FLAIR MR.
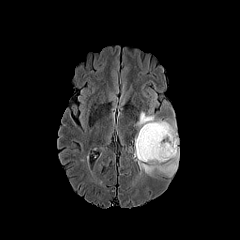
T1-weighted magnetic resonance.
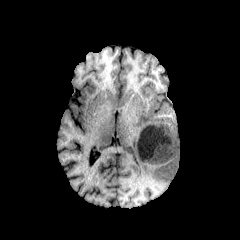
Post-contrast T1-weighted MRI.
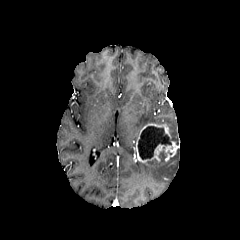
T2-weighted MR image.
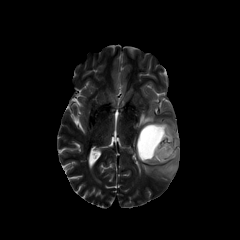
240x240 px
Edema: [x1=138, y1=149, x2=178, y2=176], [x1=133, y1=100, x2=178, y2=147].
Non-enhancing tumor core: [x1=137, y1=126, x2=171, y2=160].
Enhancing tumor: [x1=136, y1=124, x2=176, y2=162].